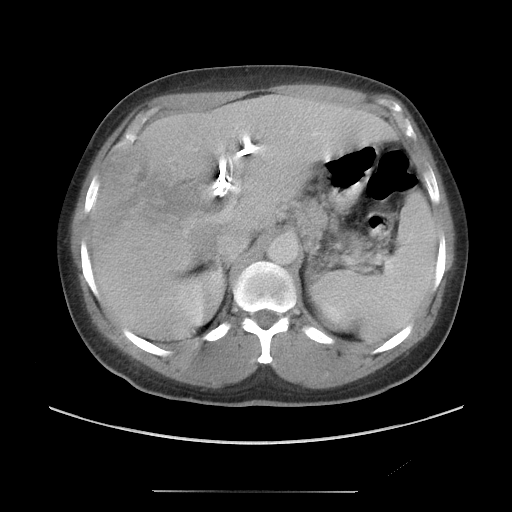
CT image.

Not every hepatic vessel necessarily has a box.
• liver tumor: bbox=[95, 146, 203, 244]
• hepatic vessel: bbox=[204, 217, 209, 221]; bbox=[199, 220, 200, 221]; bbox=[183, 220, 196, 236]